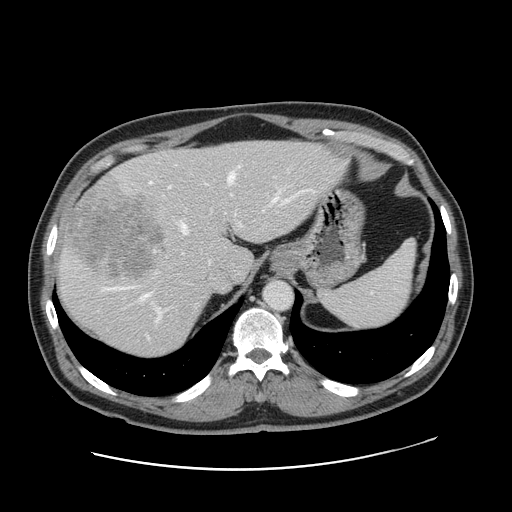

Computed tomography. Liver.
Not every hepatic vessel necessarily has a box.
hepatic_vessel:
  - bbox=[155, 307, 170, 323]
  - bbox=[237, 165, 240, 166]
  - bbox=[271, 190, 304, 203]
  - bbox=[263, 207, 266, 210]
  - bbox=[149, 180, 152, 183]
  - bbox=[179, 223, 187, 232]
  - bbox=[228, 171, 234, 182]
  - bbox=[309, 189, 313, 191]
  - bbox=[168, 186, 170, 187]
  - bbox=[210, 209, 212, 212]
  - bbox=[175, 220, 178, 222]
  - bbox=[145, 333, 148, 338]
  - bbox=[234, 211, 241, 225]
  - bbox=[151, 301, 154, 304]
liver_tumor:
  - bbox=[61, 181, 162, 278]